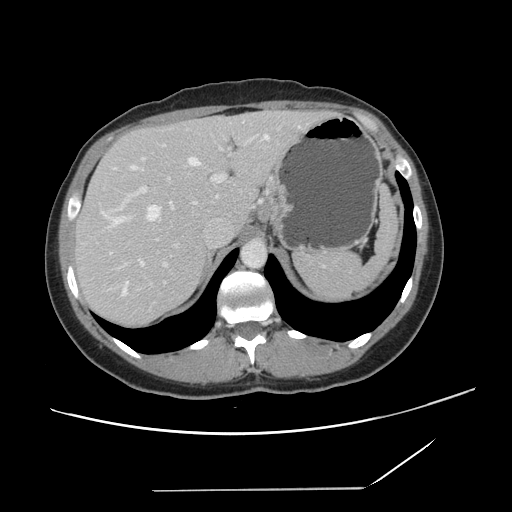

Abdomen. CT. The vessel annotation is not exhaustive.
[15/17] hepatic vessel: 162:262:166:266, 261:135:268:139, 139:259:143:265, 112:187:146:210, 228:148:229:150, 131:166:136:168, 122:281:128:296, 142:157:144:159, 188:157:199:165, 244:139:249:144, 211:174:225:181, 170:201:173:208, 148:205:160:220, 101:211:125:225, 193:202:195:203